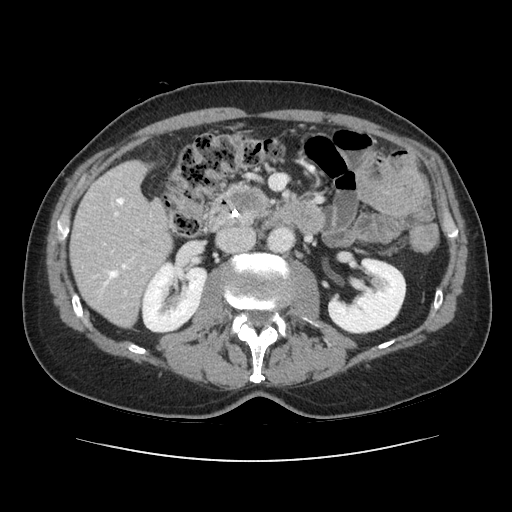

Computed tomography; Abdomen

pancreas:
  - 226,186,266,225
pancreatic_tumor:
  - 231,191,259,210